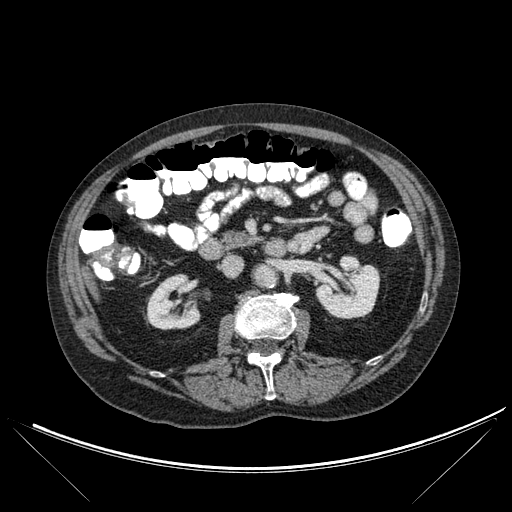 Abdomen | CT | 512x512 px
2 bone regions are located at left=248, top=352, right=281, bottom=399; left=235, top=293, right=298, bottom=338. The liver lies within left=86, top=270, right=97, bottom=298. 2 kidney regions are located at left=316, top=256, right=379, bottom=318; left=147, top=274, right=199, bottom=328.